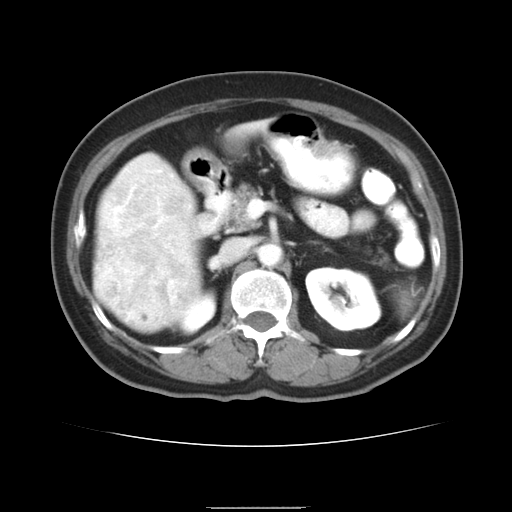 Abdomen. Image size 512x512. Computed tomography.

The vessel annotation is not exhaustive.
liver tumor: (left=96, top=155, right=199, bottom=330)